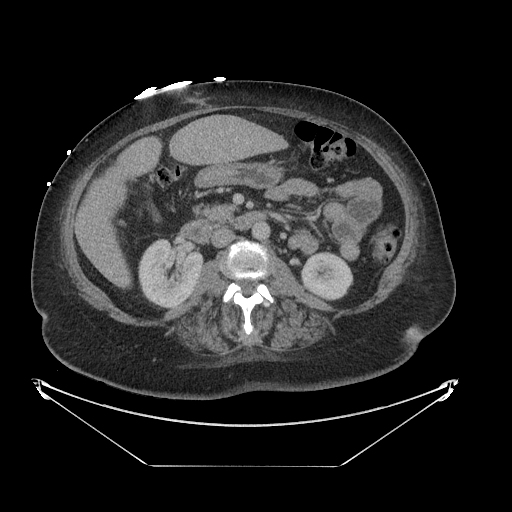

CT image.
<segmentation>
  <pancreas>x1=206 y1=205 x2=234 y2=223</pancreas>
</segmentation>